MR; Medial temporal lobe; 37x45; Field of view 37x45 mm; Slice index 22 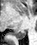

The posterior hippocampus is at 13,30,25,39.